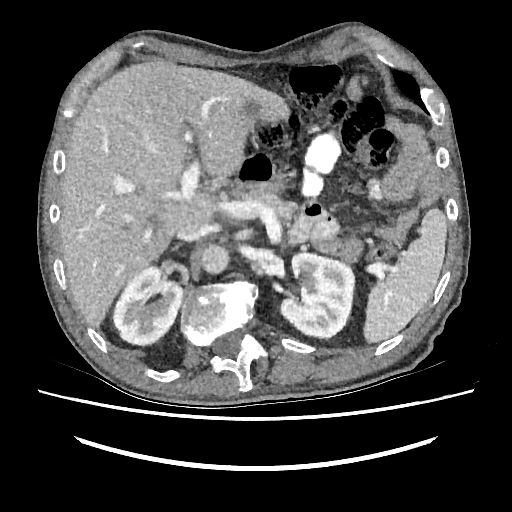 CT.
The liver appears at 62:62:288:326. 2 kidney regions are bounded by 114:267:182:344, 281:253:354:337. 2 hepatic lesion regions appear at 147:215:159:228, 243:101:261:118.